CT slice | Image width 370 mm | Image size 512x512 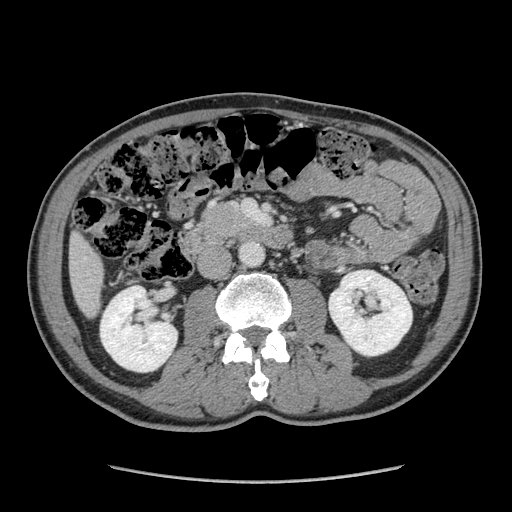
<segmentation>
  <pancreas>bbox=[199, 203, 254, 239]</pancreas>
</segmentation>